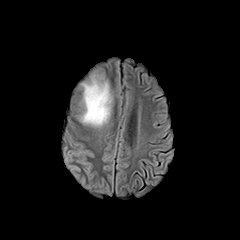
FLAIR magnetic resonance.
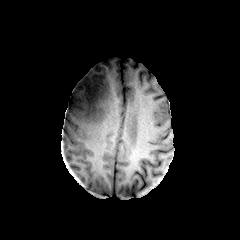
T1-weighted MRI.
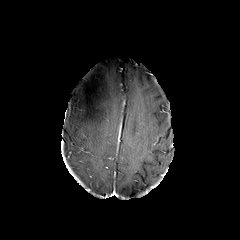
Post-contrast T1-weighted MR image of the same slice.
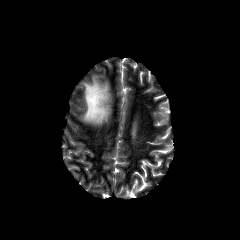
T2-weighted MR image.
Image size 240x240.
<segmentation>
  <edema>{"x1": 79, "y1": 74, "x2": 112, "y2": 130}</edema>
</segmentation>